Image width 360 mm, Slice 654/689, CT image, Chest

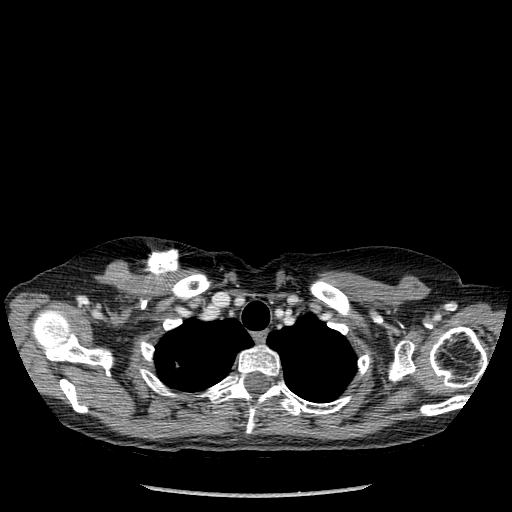
Lung — {"x1": 267, "y1": 313, "x2": 356, "y2": 402}, {"x1": 154, "y1": 301, "x2": 269, "y2": 391}.
Bone — {"x1": 200, "y1": 345, "x2": 351, "y2": 433}, {"x1": 171, "y1": 274, "x2": 209, "y2": 299}, {"x1": 358, "y1": 354, "x2": 370, "y2": 375}, {"x1": 140, "y1": 341, "x2": 154, "y2": 361}, {"x1": 310, "y1": 281, "x2": 351, "y2": 316}, {"x1": 59, "y1": 379, "x2": 87, "y2": 412}, {"x1": 32, "y1": 308, "x2": 112, "y2": 376}, {"x1": 322, "y1": 314, "x2": 348, "y2": 334}, {"x1": 420, "y1": 395, "x2": 469, "y2": 415}, {"x1": 389, "y1": 342, "x2": 417, "y2": 381}, {"x1": 139, "y1": 369, "x2": 176, "y2": 396}, {"x1": 428, "y1": 326, "x2": 487, "y2": 388}, {"x1": 163, "y1": 318, "x2": 181, "y2": 330}.